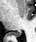

MRI slice
posterior hippocampus: <box>9,31,21,36</box>